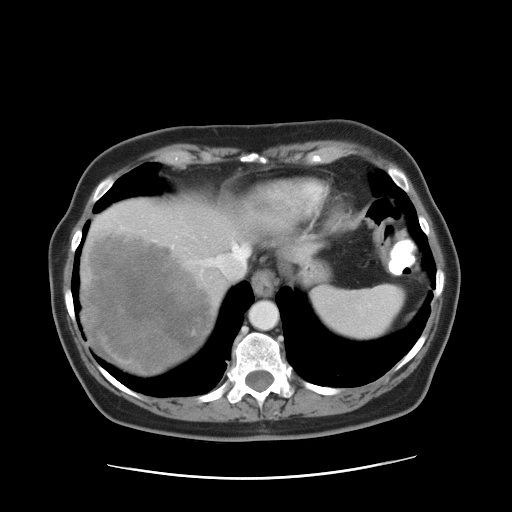
CT
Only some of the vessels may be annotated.
Liver tumor: box(83, 234, 214, 372).
Hepatic vessel: box(201, 239, 250, 278).